Medial temporal lobe, MR image

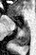

posterior hippocampus: (x1=14, y1=27, x2=29, y2=45) | anterior hippocampus: (x1=24, y1=20, x2=28, y2=26)